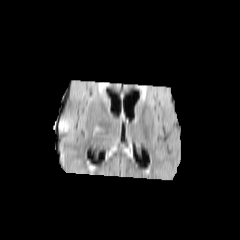
FLAIR MRI.
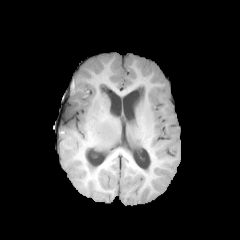
Same slice, T1-weighted MR.
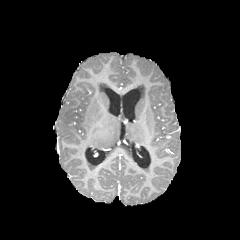
Post-contrast T1-weighted MR.
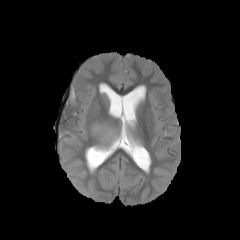
Same slice, T2-weighted MR image.
Brain
<segmentation>
  <edema>(x1=98, y1=125, x2=115, y2=142), (x1=92, y1=123, x2=102, y2=135)</edema>
  <non-enhancing_tumor_core>(x1=95, y1=122, x2=110, y2=134)</non-enhancing_tumor_core>
</segmentation>